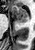

35x50 px | Magnetic resonance
anterior hippocampus: <bbox>10, 6, 27, 22</bbox>